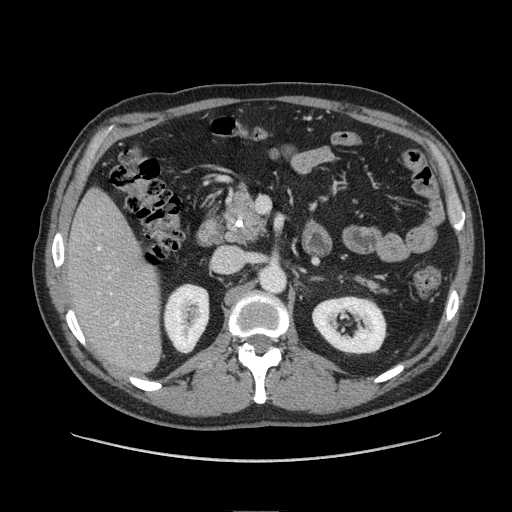
CT slice
2 pancreas regions are bounded by <box>347,272,394,299</box>, <box>221,182,270,246</box>.